Medial temporal lobe. Magnetic resonance. Field of view 35x48 mm. 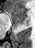 <segmentation>
  <posterior_hippocampus>box(16, 23, 17, 24)</posterior_hippocampus>
  <anterior_hippocampus>box(9, 8, 27, 22)</anterior_hippocampus>
</segmentation>